CT image, 512x512
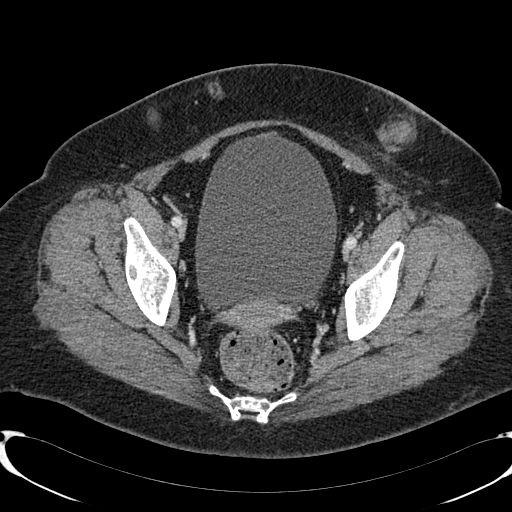
The urinary bladder is at left=195, top=134, right=336, bottom=305.